FLAIR MR image.
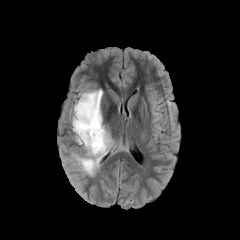
T1-weighted MR image.
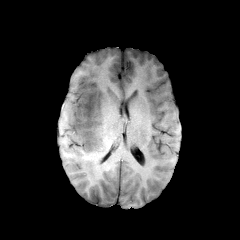
Post-contrast T1-weighted MR.
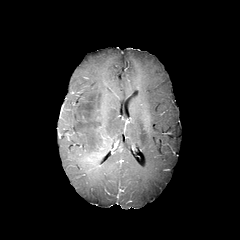
T2-weighted MR image.
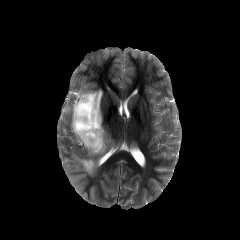
The edema appears at [70, 87, 114, 175]. The non-enhancing tumor core is located at [83, 103, 93, 116].